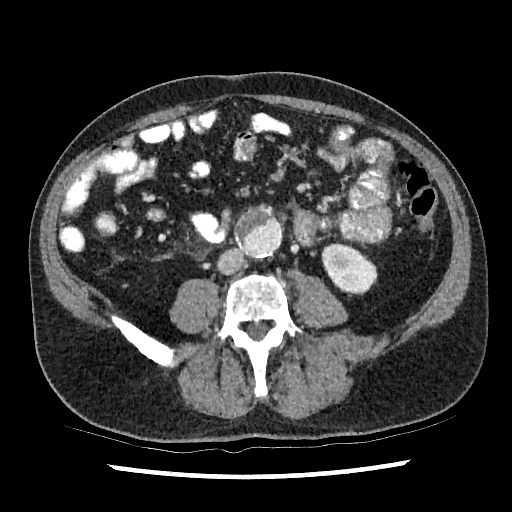 Computed tomography. Abdomen. {
  "kidney": [
    "l=327, t=249, r=376, b=292"
  ]
}